Brain, Slice index 95
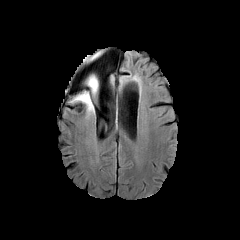
FLAIR MRI.
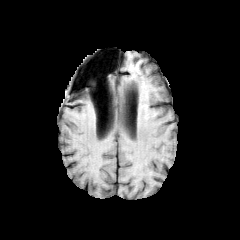
Same slice, T1-weighted MR image.
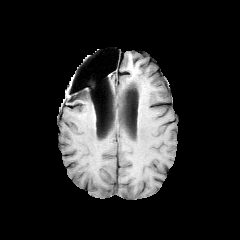
Post-contrast T1-weighted MRI.
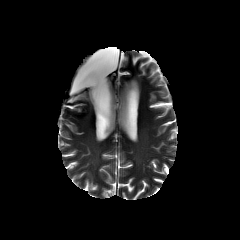
T2-weighted MRI of the same slice.
• edema: x1=70, y1=74, x2=99, y2=114